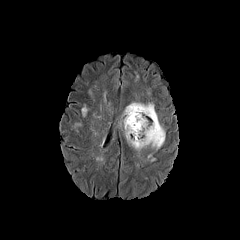
FLAIR MR image.
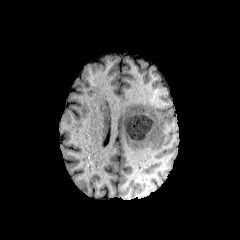
T1-weighted MR of the same slice.
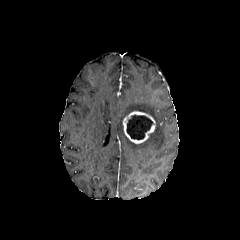
Same slice, post-contrast T1-weighted magnetic resonance.
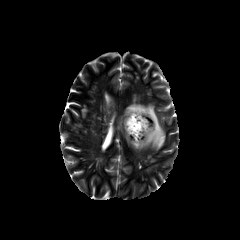
T2-weighted MR image of the same slice.
Head.
non-enhancing_tumor_core:
  - region(126, 115, 153, 139)
edema:
  - region(122, 104, 165, 152)
enhancing_tumor:
  - region(122, 111, 156, 144)